240x240, Head
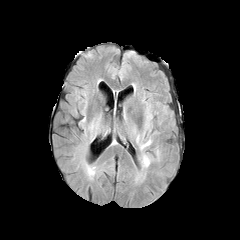
FLAIR MR image.
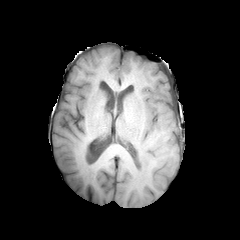
T1-weighted MRI.
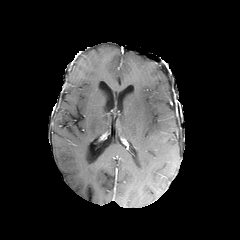
Post-contrast T1-weighted magnetic resonance.
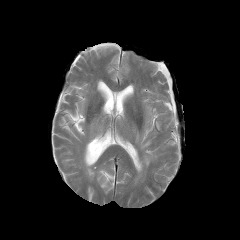
T2-weighted MR image of the same slice.
edema: <box>136,104,151,150</box>, <box>140,152,153,170</box>